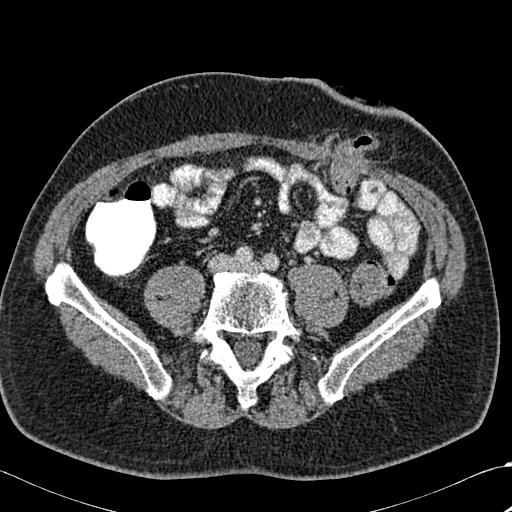
CT slice; Image size 512x512

{"bone": ["region(46, 263, 171, 398)", "region(195, 271, 299, 407)", "region(318, 279, 440, 402)"]}